CT scan slice
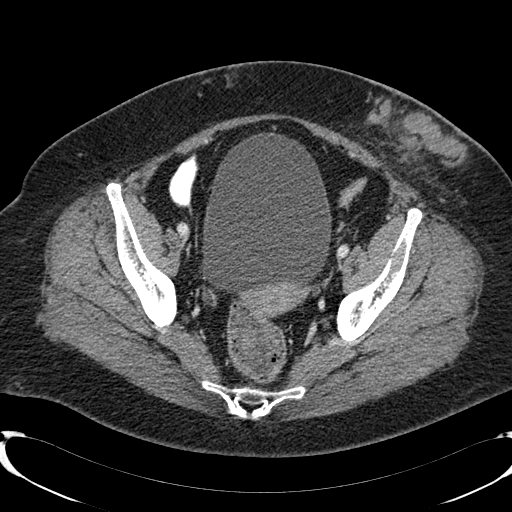

urinary_bladder:
  - box=[202, 133, 331, 293]